Abdomen; CT scan slice; Image size 512x512 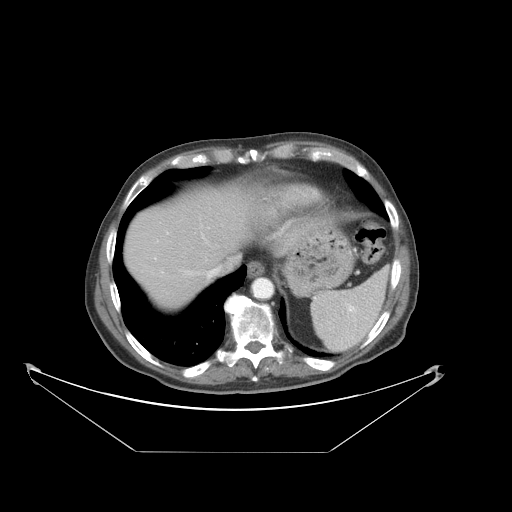
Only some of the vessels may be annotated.
<segmentation>
  <hepatic_vessel>box(229, 258, 231, 260); box(201, 233, 213, 247); box(181, 271, 200, 275); box(167, 233, 169, 234); box(204, 266, 221, 280)</hepatic_vessel>
</segmentation>